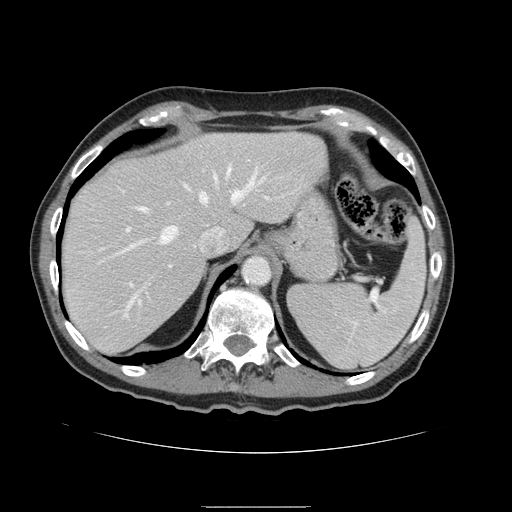
Abdomen, Computed tomography, 512x512 px
Spleen at rect(287, 217, 425, 370).